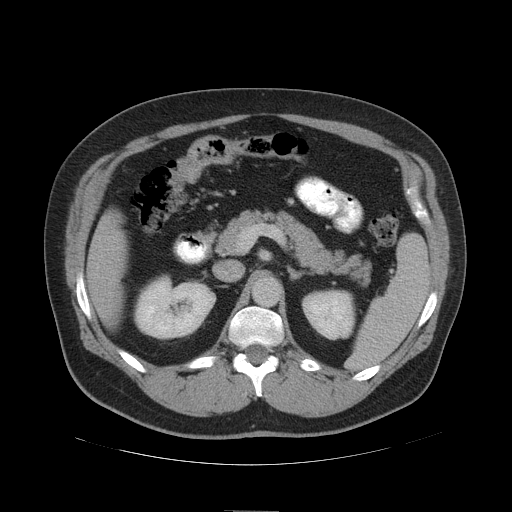
Computed tomography
{"colon_tumor": ["173,134,233,184"]}